240x240 px
FLAIR MR image.
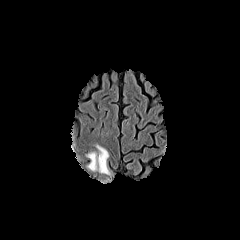
T1-weighted MR.
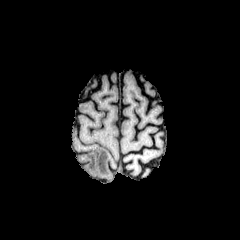
Post-contrast T1-weighted MR.
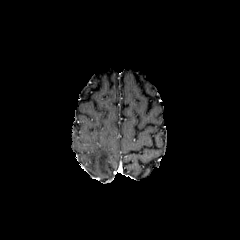
T2-weighted MR.
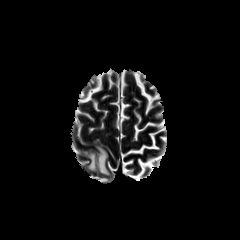
2 edema regions are bounded by x1=97, y1=146, x2=110, y2=174; x1=86, y1=153, x2=98, y2=171.